Slice 98 of 155 | Image width 240 mm
FLAIR MR.
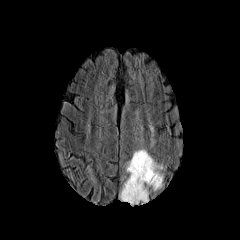
T1-weighted MR image.
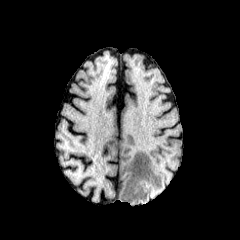
Post-contrast T1-weighted magnetic resonance.
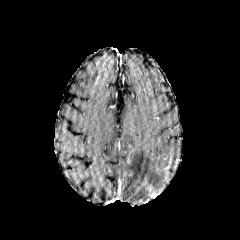
T2-weighted MR image.
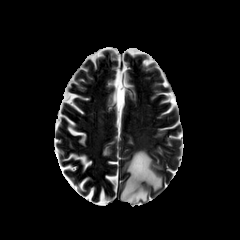
The edema is at box(118, 149, 163, 203).